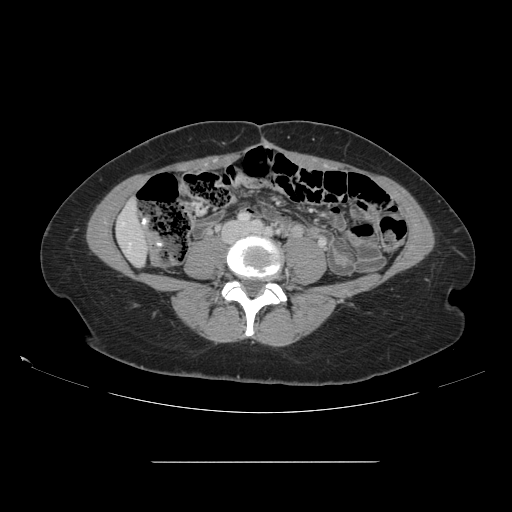
CT slice

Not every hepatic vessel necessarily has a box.
2 hepatic vessel regions appear at [128, 243, 131, 251], [122, 223, 124, 225].